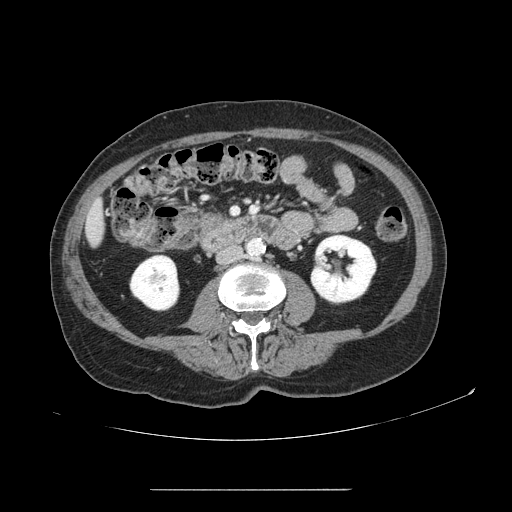
512x512 px, CT slice, Abdomen

<segmentation>
  <pancreas>(197, 211, 242, 248)</pancreas>
</segmentation>